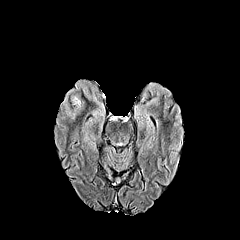
FLAIR magnetic resonance.
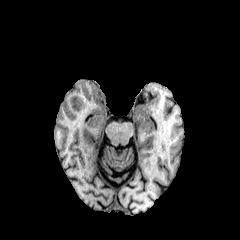
T1-weighted MR.
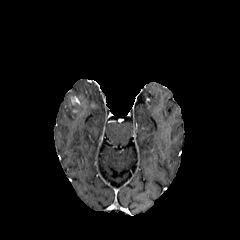
Post-contrast T1-weighted magnetic resonance of the same slice.
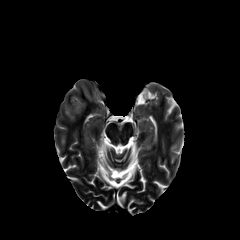
T2-weighted magnetic resonance.
Enhancing tumor: bounding box <box>70,96,79,105</box>.
Edema: bounding box <box>67,109,75,119</box>.